FLAIR magnetic resonance.
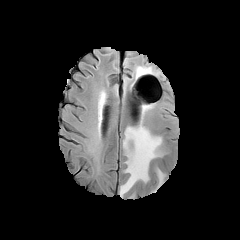
T1-weighted MR.
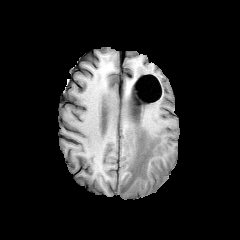
Post-contrast T1-weighted MR image.
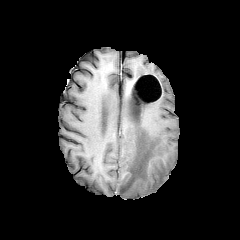
T2-weighted magnetic resonance.
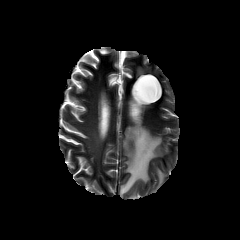
Non-enhancing tumor core: bounding box [133,162,141,173].
Edema: bounding box [136,67,148,76], [120,120,162,197], [158,170,163,185].